Slice 18 of 40 | CT image

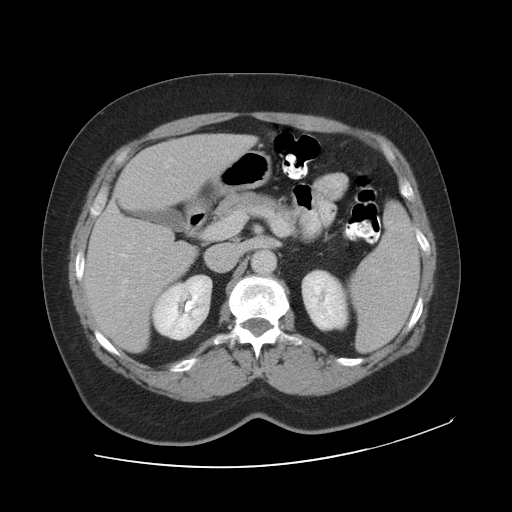

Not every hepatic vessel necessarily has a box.
hepatic vessel: bbox=[169, 158, 172, 161]; bbox=[147, 248, 150, 250]; bbox=[202, 159, 204, 161]; bbox=[165, 165, 168, 167]; bbox=[110, 210, 117, 212]; bbox=[119, 253, 126, 257]; bbox=[123, 180, 129, 184]; bbox=[123, 279, 128, 282]; bbox=[141, 267, 144, 270]; bbox=[123, 242, 134, 248]; bbox=[133, 296, 134, 299]